CT slice 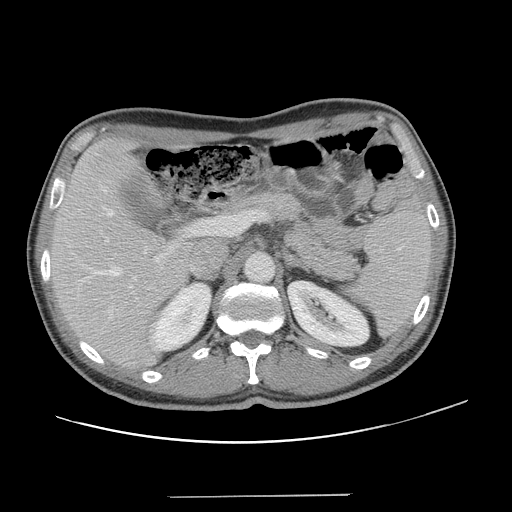

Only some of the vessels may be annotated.
hepatic vessel: bbox(154, 256, 158, 261); bbox(106, 238, 108, 241); bbox(100, 186, 104, 190); bbox(102, 207, 112, 215); bbox(93, 267, 121, 275); bbox(144, 247, 148, 253); bbox(80, 276, 90, 280); bbox(133, 276, 136, 279)